Slice 220/574, CT image, 512x512 px

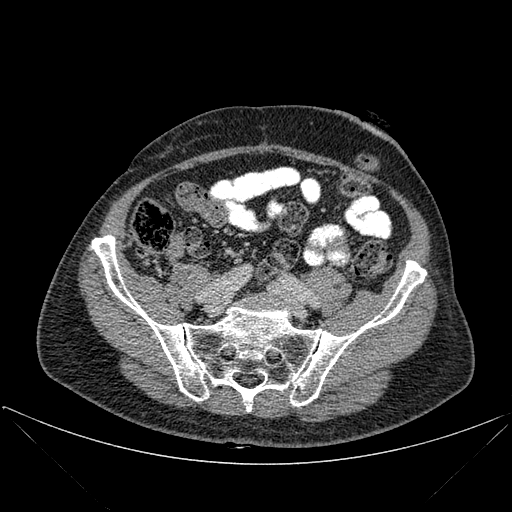

{"bone": ["x1=91 y1=235 x2=426 y2=411"]}